FLAIR magnetic resonance.
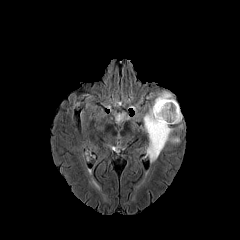
T1-weighted MRI.
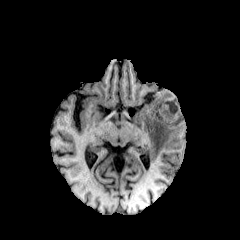
Post-contrast T1-weighted MRI.
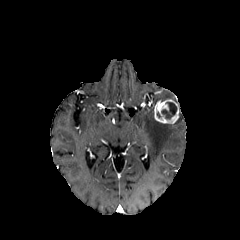
T2-weighted magnetic resonance.
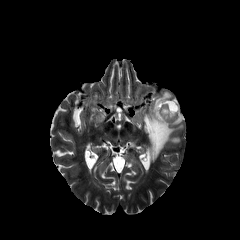
Image size 240x240 | Brain
2 edema regions appear at x1=154, y1=92, x2=174, y2=104; x1=143, y1=107, x2=179, y2=163. The enhancing tumor lies within x1=152, y1=99, x2=179, y2=125. The non-enhancing tumor core is located at x1=162, y1=101, x2=176, y2=119.